Slice 63/90; Image size 320x320; MR 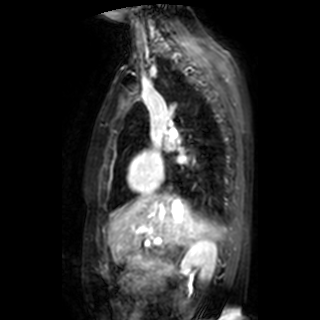
left atrium: 178:154:187:162, 164:139:173:148